Field of view 400 mm wide, 1.37 mm slice spacing | Slice 40/122 | MR image
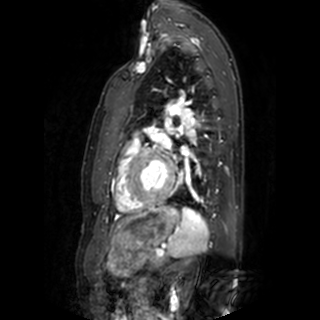

Left atrium: bounding box l=180, t=147, r=189, b=155.